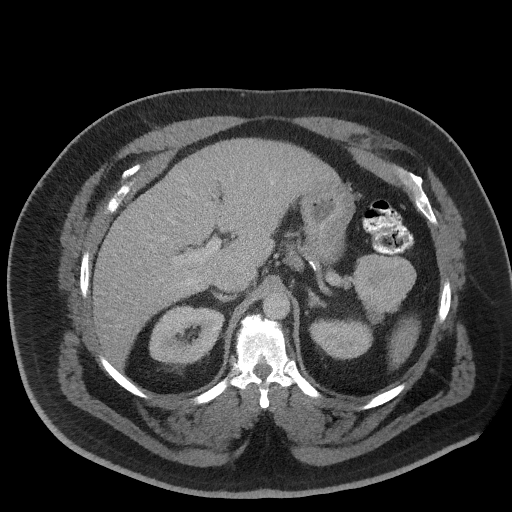
CT; Abdomen

Pancreatic tumor: bbox=[354, 256, 414, 321].
Pancreas: bbox=[381, 269, 415, 314]; bbox=[355, 254, 406, 273].